Field of view 240x240 mm; Head
FLAIR MRI.
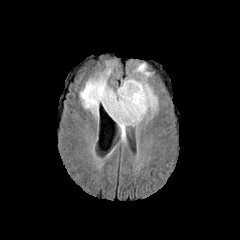
T1-weighted MR image.
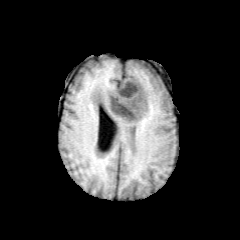
Post-contrast T1-weighted magnetic resonance.
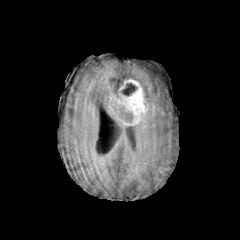
T2-weighted magnetic resonance.
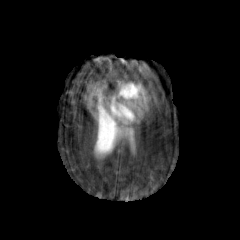
<segmentation>
  <enhancing_tumor>box=[108, 79, 147, 125]</enhancing_tumor>
  <edema>box=[80, 61, 130, 143]; box=[125, 61, 157, 119]</edema>
  <non-enhancing_tumor_core>box=[121, 83, 137, 96]; box=[119, 110, 133, 122]</non-enhancing_tumor_core>
</segmentation>